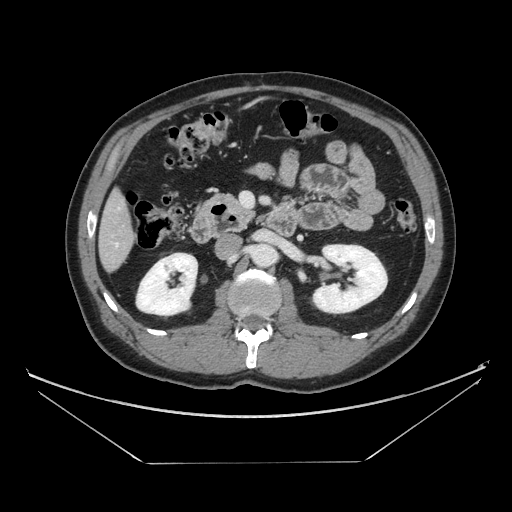

512x512; CT image
<segmentation>
  <pancreatic_tumor>[x1=228, y1=201, x2=241, y2=212]</pancreatic_tumor>
  <pancreas>[x1=225, y1=196, x2=253, y2=222]</pancreas>
</segmentation>